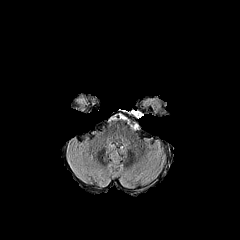
FLAIR MR.
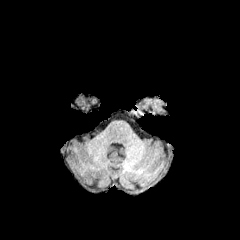
T1-weighted MR image.
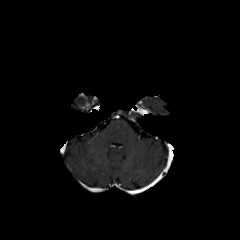
Same slice, post-contrast T1-weighted MRI.
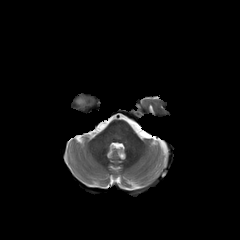
Same slice, T2-weighted MR image.
240x240 px; Brain
Edema at x1=76 y1=97 x2=86 y2=104.